CT slice, Abdomen

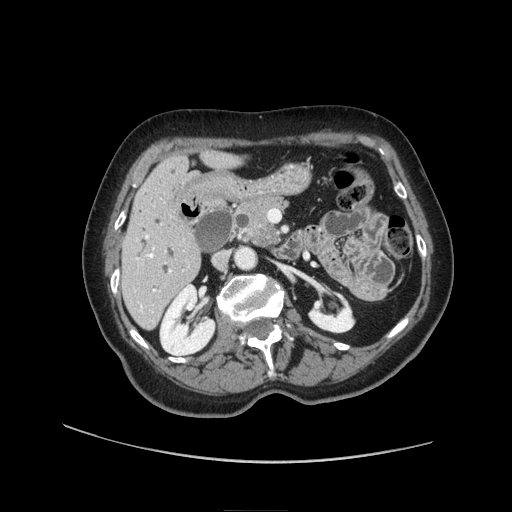 The pancreatic tumor is at region(256, 227, 279, 246). The pancreas lies within region(233, 198, 285, 246).